FLAIR MRI.
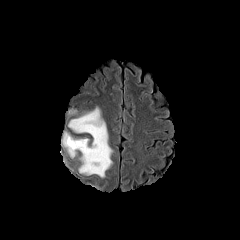
T1-weighted MR.
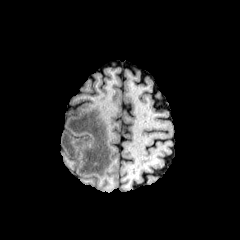
Post-contrast T1-weighted magnetic resonance.
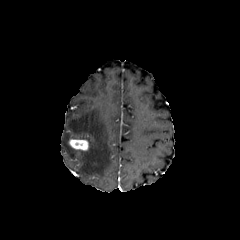
T2-weighted MR.
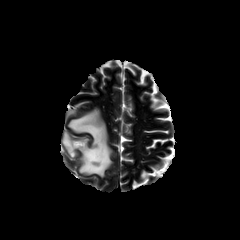
240x240
Enhancing tumor: bounding box rect(69, 137, 90, 152).
Edema: bounding box rect(61, 131, 74, 158); rect(67, 108, 113, 177).